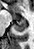

MR image | Hippocampus
<segmentation>
  <posterior_hippocampus>13, 21, 25, 32</posterior_hippocampus>
  <anterior_hippocampus>12, 13, 15, 19; 21, 20, 24, 20</anterior_hippocampus>
</segmentation>